CT 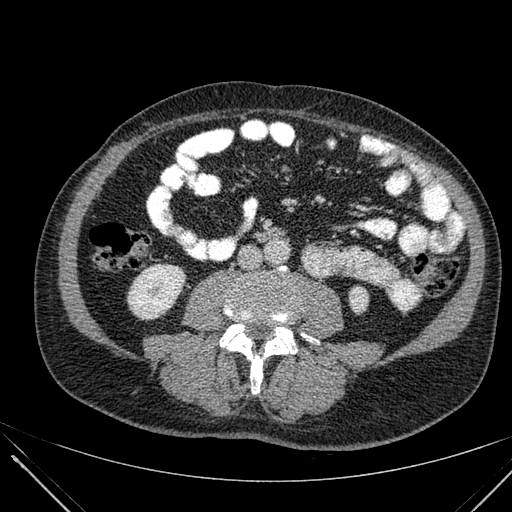 Kidney: box(349, 287, 367, 311); box(128, 264, 184, 318).